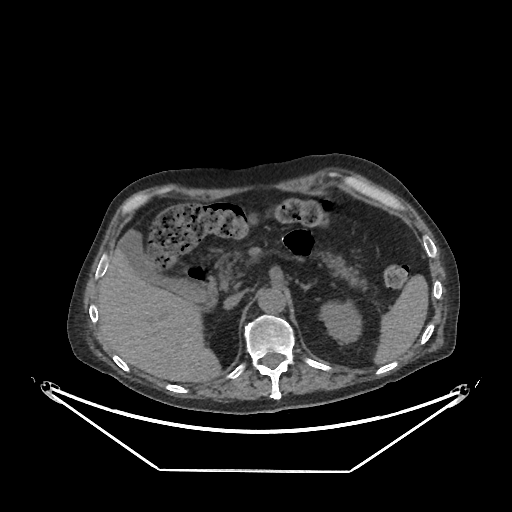

CT scan slice. Abdomen. 512x512 px.
Kidney at <box>321,300,361,342</box>.
Liver at <box>95,239,220,381</box>.